Image width 385 mm | CT

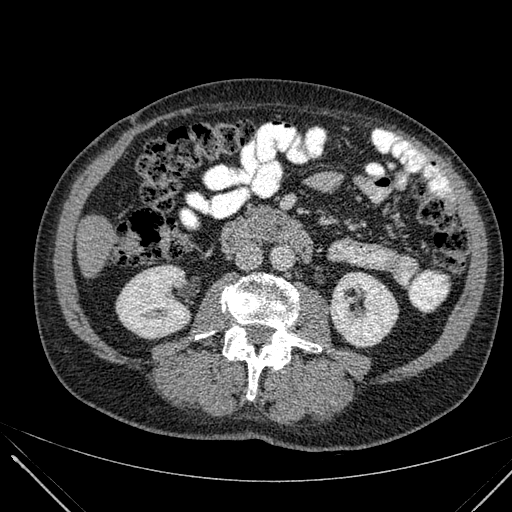 2 kidney regions are located at 330 273 397 346, 116 266 189 337. The liver appears at 77 215 116 276.